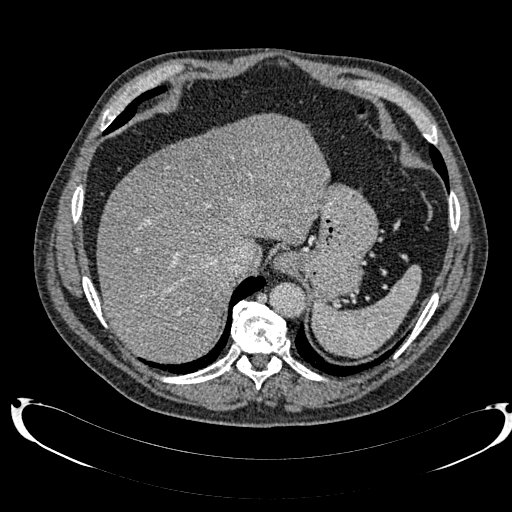
Liver. CT.
liver:
  - 97,114,327,362
  - 250,248,261,272
liver_lesion:
  - 137,121,267,223